Image width 240 mm, Slice index 47, Image size 240x240
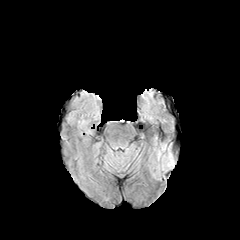
FLAIR MR image.
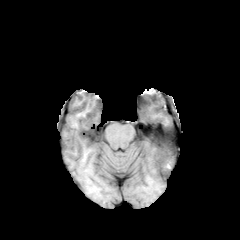
T1-weighted MRI.
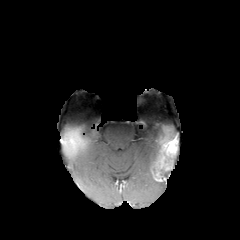
Post-contrast T1-weighted MR.
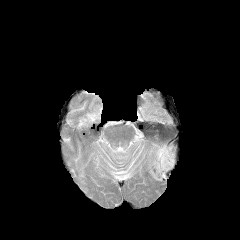
Same slice, T2-weighted MRI.
Non-enhancing tumor core at [153, 142, 180, 181].
Edema at [152, 144, 166, 165].
Enhancing tumor at [168, 140, 177, 152].